FLAIR MRI.
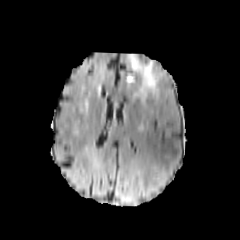
T1-weighted MRI.
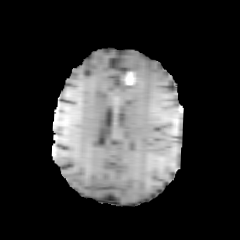
Post-contrast T1-weighted MR.
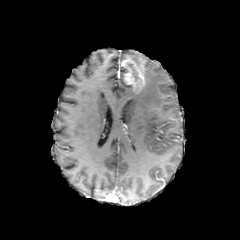
T2-weighted MR image.
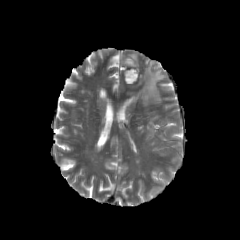
Head
Segmented structures:
* non-enhancing tumor core: l=132, t=69, r=139, b=81
* edema: l=132, t=60, r=164, b=105; l=127, t=53, r=145, b=64
* enhancing tumor: l=121, t=56, r=145, b=93